CT; Image width 421 mm; Abdomen 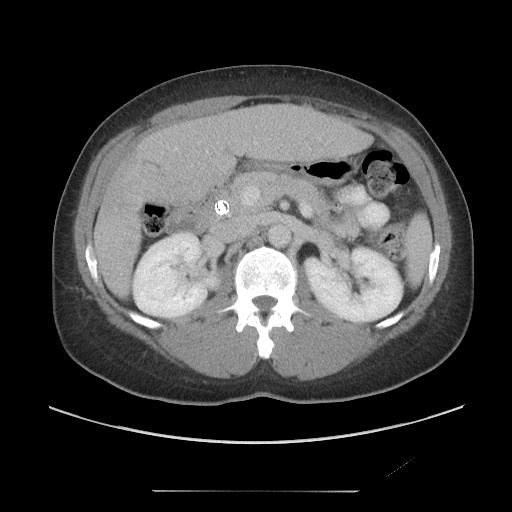
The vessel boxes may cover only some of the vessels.
Annotated regions:
* hepatic vessel: <box>173,146,179,150</box>, <box>206,150,208,153</box>